Head; Field of view 240x240 mm
FLAIR magnetic resonance.
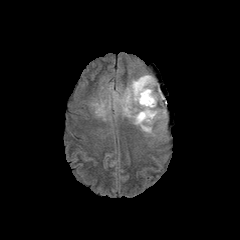
T1-weighted magnetic resonance.
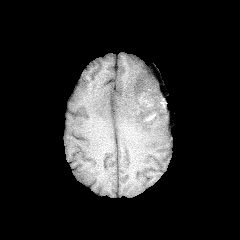
Post-contrast T1-weighted magnetic resonance.
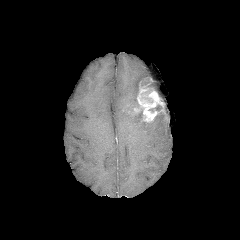
T2-weighted MRI.
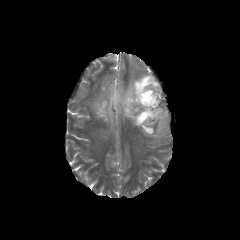
{
  "enhancing_tumor": [
    "[x1=136, y1=77, x2=164, y2=121]"
  ],
  "edema": [
    "[x1=92, y1=74, x2=166, y2=137]"
  ],
  "non-enhancing_tumor_core": [
    "[x1=109, y1=90, x2=119, y2=107]",
    "[x1=134, y1=108, x2=167, y2=125]",
    "[x1=127, y1=102, x2=139, y2=111]",
    "[x1=136, y1=78, x2=147, y2=97]"
  ]
}